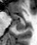
Medial temporal lobe, MR

{"posterior_hippocampus": ["<box>14,20,25,31</box>"], "anterior_hippocampus": ["<box>12,14,24,19</box>"]}